512x512 px. CT scan slice.

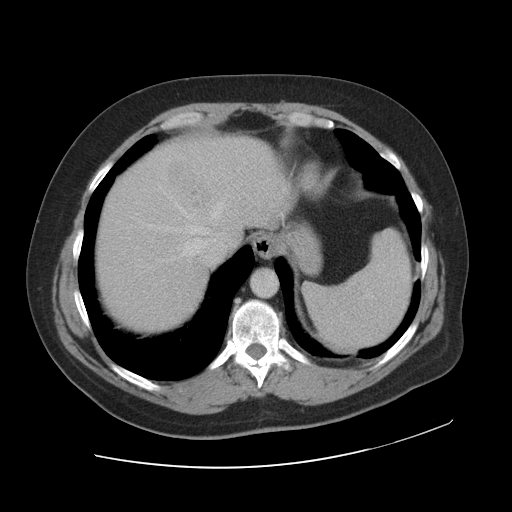 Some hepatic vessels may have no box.
Liver tumor — [x1=169, y1=163, x2=214, y2=217].
Hepatic vessel — [x1=175, y1=203, x2=193, y2=215], [x1=215, y1=233, x2=221, y2=235], [x1=138, y1=220, x2=143, y2=224], [x1=148, y1=224, x2=179, y2=231], [x1=177, y1=247, x2=180, y2=249], [x1=158, y1=187, x2=160, y2=188], [x1=237, y1=179, x2=239, y2=180], [x1=168, y1=258, x2=174, y2=260], [x1=211, y1=210, x2=219, y2=218], [x1=184, y1=224, x2=208, y2=234], [x1=181, y1=238, x2=223, y2=265].